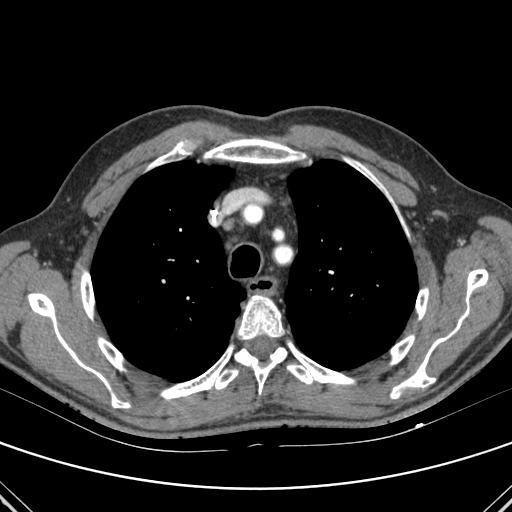
CT scan slice
Annotated regions:
• bone: [x1=238, y1=295, x2=283, y2=339], [x1=97, y1=337, x2=125, y2=370], [x1=203, y1=138, x2=304, y2=163], [x1=235, y1=347, x2=286, y2=393], [x1=148, y1=141, x2=191, y2=169], [x1=344, y1=157, x2=391, y2=201], [x1=287, y1=342, x2=354, y2=384], [x1=80, y1=270, x2=94, y2=319], [x1=415, y1=288, x2=428, y2=319], [x1=160, y1=345, x2=238, y2=399], [x1=28, y1=293, x2=130, y2=408], [x1=390, y1=335, x2=414, y2=364], [x1=390, y1=269, x2=488, y2=398]
• lung: [x1=285, y1=159, x2=417, y2=370], [x1=91, y1=161, x2=246, y2=381]